Slice index 110; Brain; 240x240 px
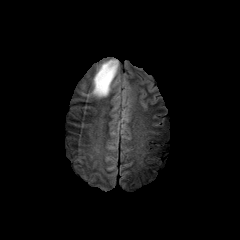
FLAIR MRI.
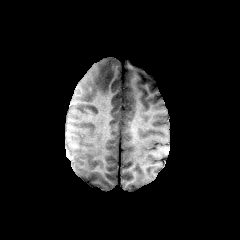
T1-weighted MR.
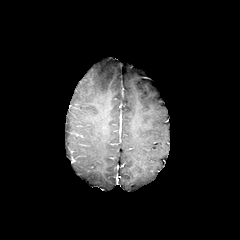
Same slice, post-contrast T1-weighted magnetic resonance.
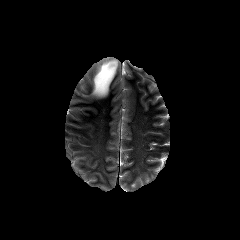
T2-weighted MR.
The edema is bounded by bbox(93, 60, 118, 96).